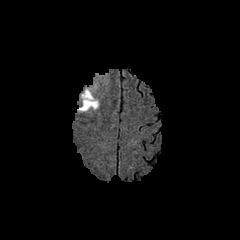
FLAIR MR.
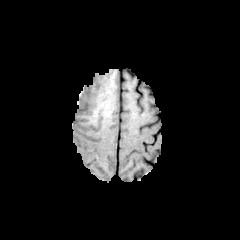
T1-weighted magnetic resonance of the same slice.
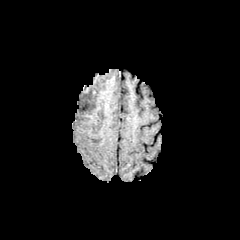
Post-contrast T1-weighted MR.
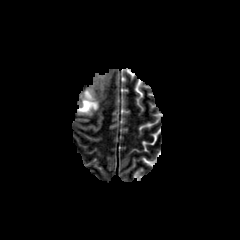
T2-weighted MR.
Head
Edema: x1=78, y1=84, x2=98, y2=113.